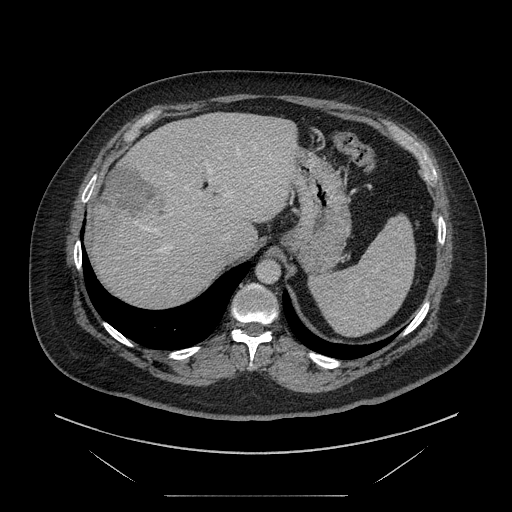 CT image. Abdomen.
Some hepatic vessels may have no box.
The liver tumor appears at x1=100 y1=165 x2=162 y2=213. 2 hepatic vessel regions appear at x1=151 y1=229 x2=153 y2=231, x1=228 y1=195 x2=231 y2=197.